Image size 512x512; CT

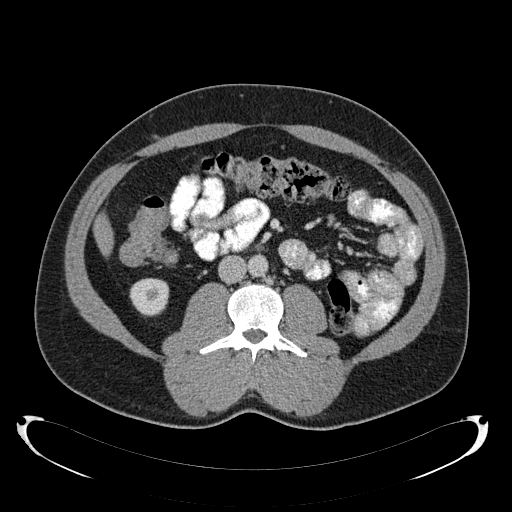 The liver is located at [95,216,110,252]. The kidney is at [130,279,168,314].